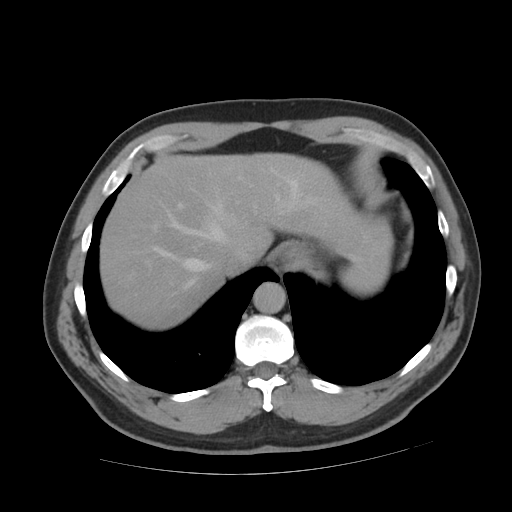
CT scan slice
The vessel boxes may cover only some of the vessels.
13 hepatic vessel regions are bounded by 276,199,293,213; 160,251,169,254; 297,202,306,208; 305,197,315,203; 184,280,194,288; 159,201,170,212; 280,171,304,197; 276,193,279,195; 276,181,281,185; 172,220,227,242; 173,256,212,271; 212,204,221,215; 154,225,155,229. The liver tumor lies within 361,230,387,254.